Slice index 457 | 512x512 px | CT image | Field of view 400 mm wide, 0.80 mm slice spacing
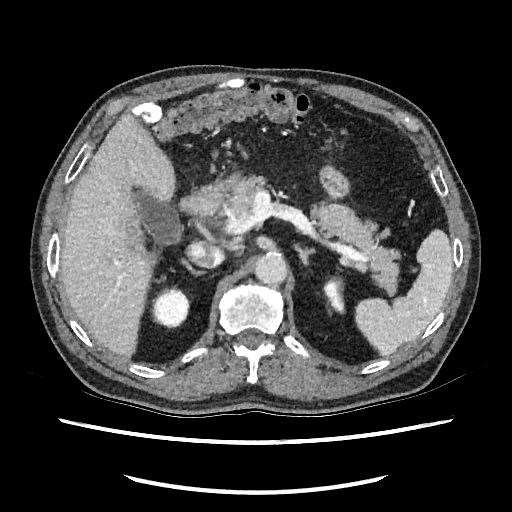 Liver at (64,116,173,353).
Hepatic lesion at (128,226,151,264).
Kidney at (152,288,189,327), (326,281,343,312).